FLAIR MRI.
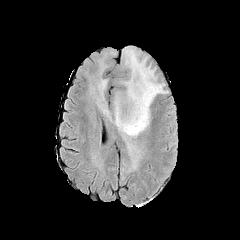
T1-weighted MRI.
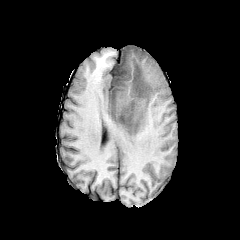
Post-contrast T1-weighted MRI.
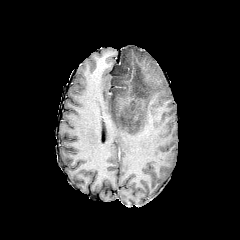
T2-weighted MR.
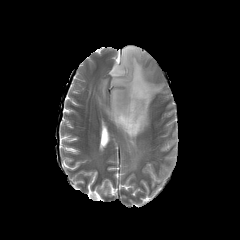
240x240 px.
{
  "edema": [
    "x1=106, y1=46, x2=165, y2=171"
  ],
  "non-enhancing_tumor_core": [
    "x1=132, y1=66, x2=143, y2=97",
    "x1=118, y1=100, x2=134, y2=124"
  ]
}